Abdomen, 512x512 px, CT image, Slice index 137 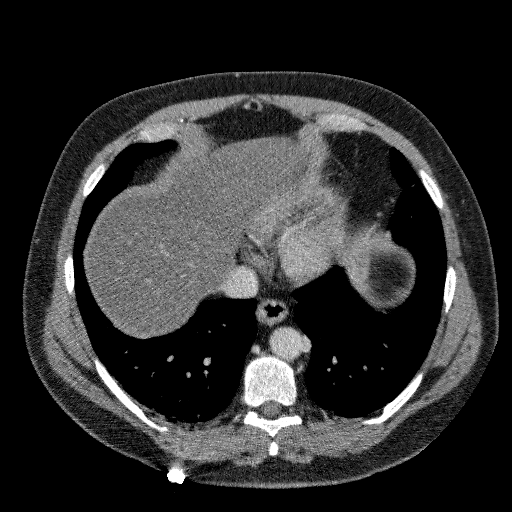 {
  "liver": [
    "85, 138, 300, 336"
  ]
}